Brain; 240x240; Slice 83/155
FLAIR magnetic resonance.
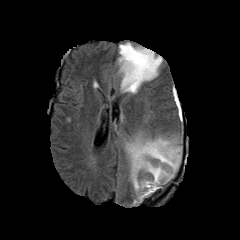
T1-weighted MR.
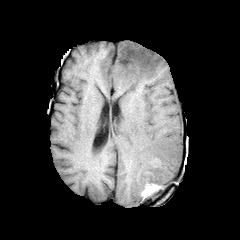
Post-contrast T1-weighted magnetic resonance.
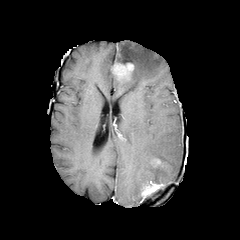
T2-weighted MR image.
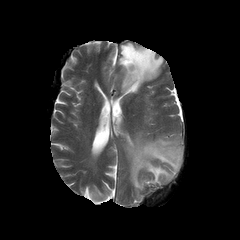
non-enhancing tumor core: rect(115, 46, 153, 79) | edema: rect(118, 42, 162, 93); rect(125, 135, 181, 199) | enhancing tumor: rect(119, 62, 133, 81); rect(142, 181, 161, 194)